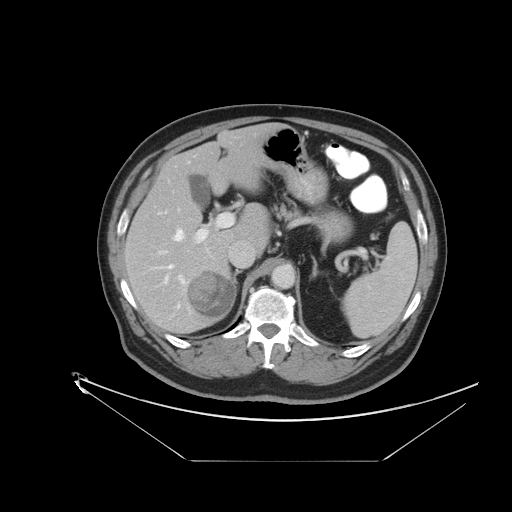

CT slice. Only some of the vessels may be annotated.
Liver tumor: (x1=188, y1=271, x2=235, y2=317).
Hepatic vessel: (x1=196, y1=229, x2=207, y2=242), (x1=150, y1=264, x2=173, y2=268), (x1=177, y1=304, x2=179, y2=307), (x1=217, y1=213, x2=233, y2=226), (x1=163, y1=275, x2=168, y2=283), (x1=173, y1=229, x2=184, y2=240), (x1=158, y1=251, x2=166, y2=254), (x1=178, y1=275, x2=187, y2=283).